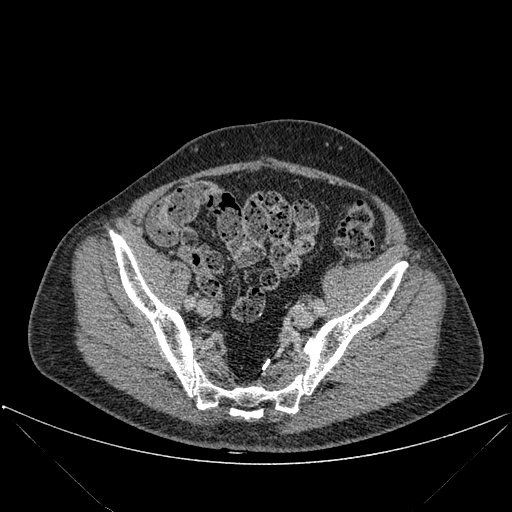 CT image. Annotated regions:
- bone: rect(230, 408, 262, 418); rect(110, 230, 407, 413)